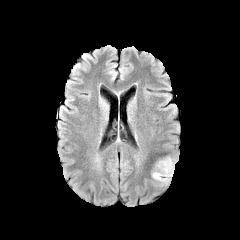
FLAIR MR image.
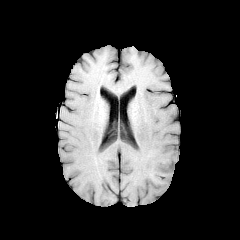
T1-weighted magnetic resonance.
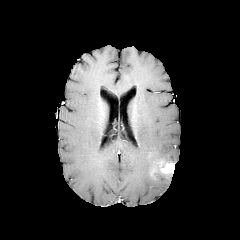
Post-contrast T1-weighted MR.
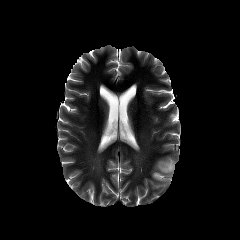
T2-weighted MR image.
240x240; Brain
<segmentation>
  <enhancing_tumor>160:162:174:173</enhancing_tumor>
  <edema>152:156:176:186</edema>
</segmentation>